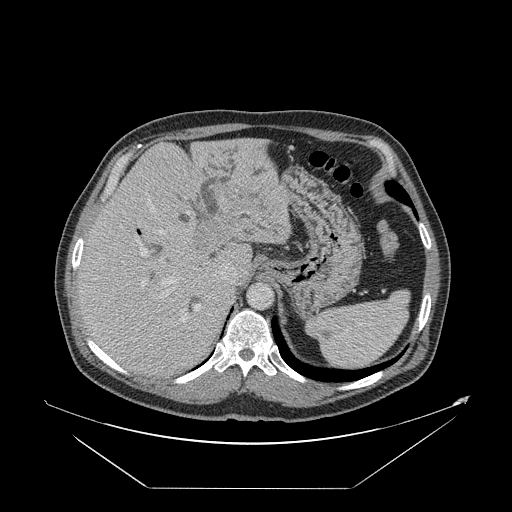
CT slice | 512x512
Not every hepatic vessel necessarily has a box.
hepatic vessel: x1=160 y1=256 x2=163 y2=261, x1=141 y1=279 x2=146 y2=286, x1=193 y1=304 x2=201 y2=311, x1=135 y1=237 x2=151 y2=256, x1=180 y1=308 x2=188 y2=321, x1=197 y1=293 x2=198 y2=294, x1=147 y1=200 x2=155 y2=214, x1=187 y1=211 x2=192 y2=213, x1=201 y1=205 x2=203 y2=210, x1=211 y1=261 x2=236 y2=282, x1=218 y1=172 x2=226 y2=175, x1=154 y1=229 x2=173 y2=233, x1=158 y1=276 x2=178 y2=300 | liver tumor: x1=192 y1=186 x2=263 y2=246